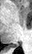 MR image | Medial temporal lobe | 32x54 px
The posterior hippocampus lies within 7, 43, 17, 46.